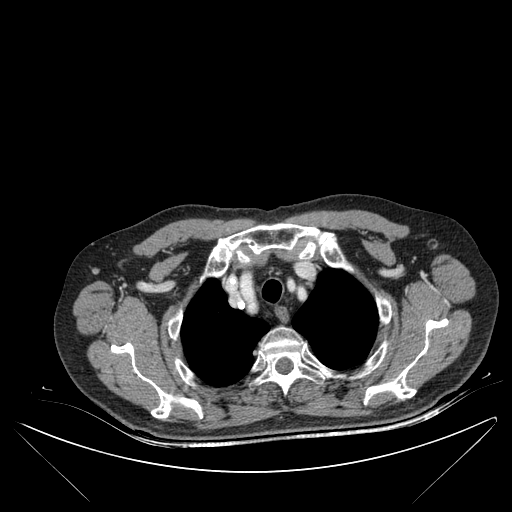
Thorax, CT image
Bone = bbox(253, 333, 332, 393); bbox(364, 319, 448, 403); bbox(175, 359, 192, 383); bbox(207, 223, 342, 276); bbox(111, 343, 202, 418); bbox(359, 342, 386, 375); bbox(168, 312, 181, 338); bbox(299, 242, 315, 258); bbox(377, 297, 391, 323).
Lung = bbox(292, 269, 378, 369); bbox(181, 279, 269, 386); bbox(262, 280, 281, 302).